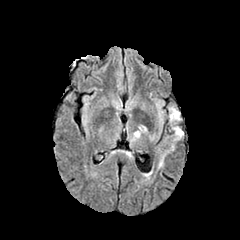
FLAIR MR image.
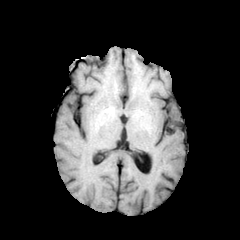
Same slice, T1-weighted MR.
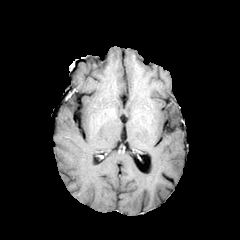
Post-contrast T1-weighted MR image of the same slice.
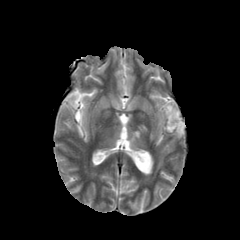
T2-weighted MRI of the same slice.
Edema: bounding box [132,131,140,139], [163,104,183,139], [159,106,163,122].